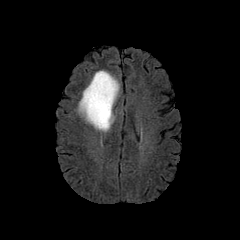
FLAIR MR.
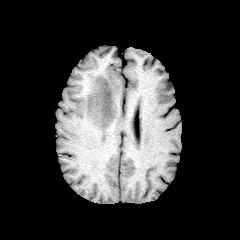
T1-weighted MR image of the same slice.
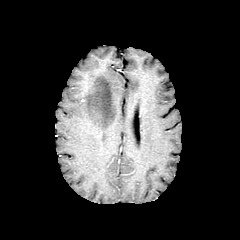
Post-contrast T1-weighted MRI.
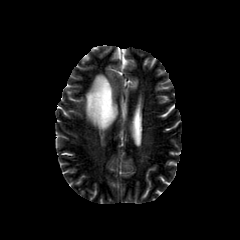
T2-weighted MR image.
Head
Findings:
• edema: [x1=78, y1=70, x2=119, y2=132]